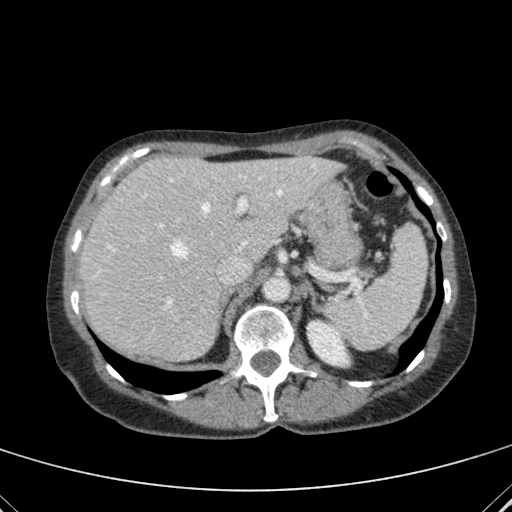 CT
Liver: (79,156,337,360).
Kidney: (309,322,347,363).